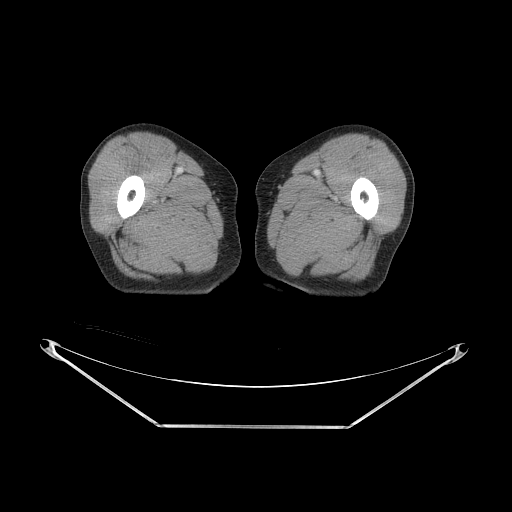
CT image. 512x512 px.
bone: <bbox>117, 176, 144, 218</bbox>, <bbox>351, 177, 378, 219</bbox>